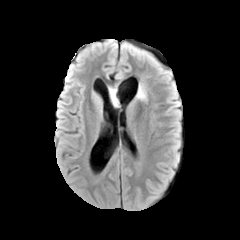
FLAIR MR image.
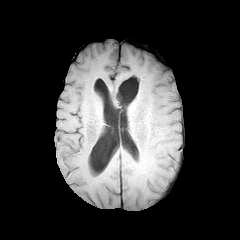
T1-weighted MR.
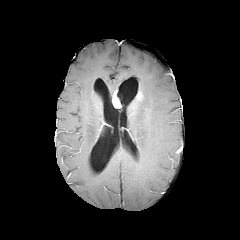
Post-contrast T1-weighted magnetic resonance.
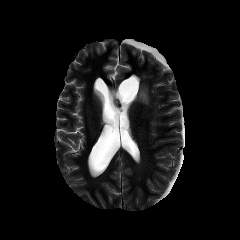
T2-weighted MR image.
The enhancing tumor is at (112,91,119,107). The edema is located at (137,84,147,101).